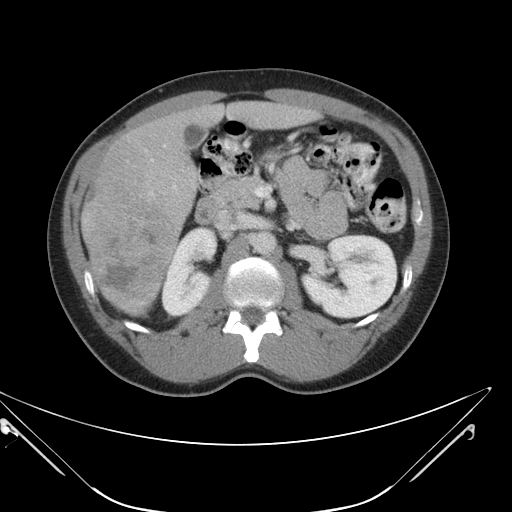 Liver; CT image
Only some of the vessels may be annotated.
Liver tumor = (85, 182, 177, 300).
Hepatic vessel = (173, 185, 175, 188), (151, 159, 153, 161), (163, 145, 165, 146).